Pelvis | CT scan slice | Slice 104/756 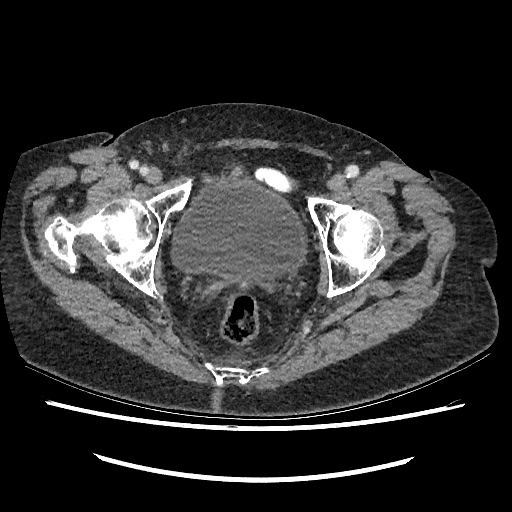
Urinary bladder — (171,176,306,288).